Brain. Slice 76 of 155.
FLAIR MR.
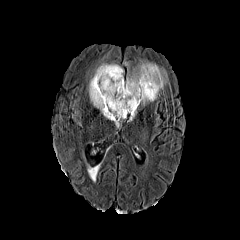
T1-weighted magnetic resonance.
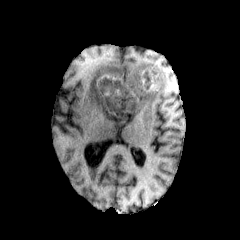
Post-contrast T1-weighted magnetic resonance.
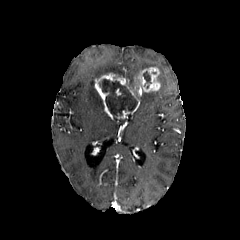
T2-weighted MRI.
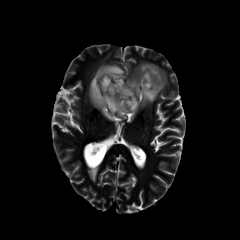
non-enhancing_tumor_core:
  - (x1=98, y1=79, x2=137, y2=116)
  - (x1=142, y1=71, x2=151, y2=83)
enhancing_tumor:
  - (x1=94, y1=67, x2=160, y2=118)
  - (x1=117, y1=106, x2=137, y2=119)
edema:
  - (x1=87, y1=61, x2=124, y2=120)
  - (x1=125, y1=60, x2=169, y2=122)